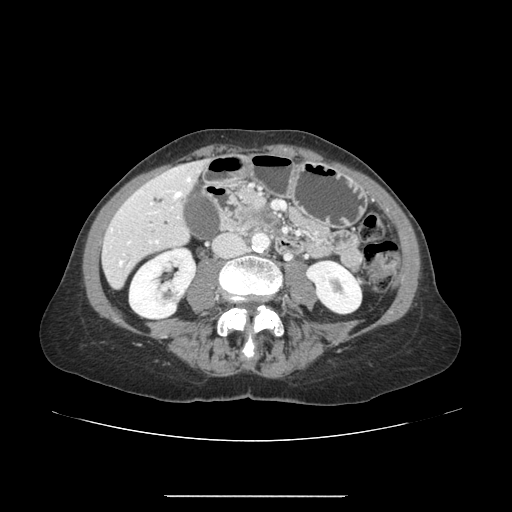
Computed tomography. Image size 512x512. Abdomen.
The pancreatic tumor is bounded by 237,200,273,225. The pancreas appears at 261,212,280,227.